Brain; Image width 240 mm
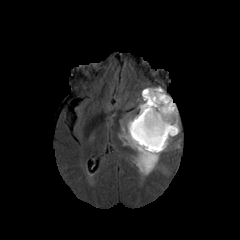
FLAIR magnetic resonance.
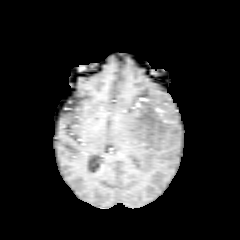
Same slice, T1-weighted magnetic resonance.
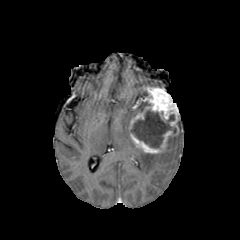
Post-contrast T1-weighted MR of the same slice.
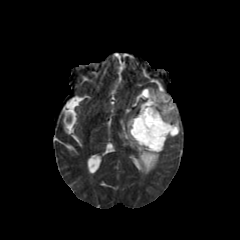
T2-weighted MR image.
Annotated regions:
- non-enhancing tumor core: box(131, 110, 176, 148)
- edema: box(122, 116, 176, 174)
- enhancing tumor: box(129, 87, 179, 154)